512x512. CT slice. Image width 411 mm. Slice index 551. 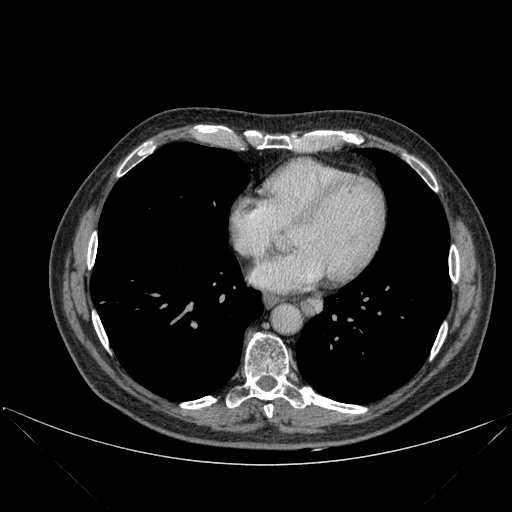 Bone: bounding box (117, 143, 152, 176), (258, 135, 291, 148), (180, 396, 216, 408), (226, 332, 366, 413), (308, 131, 362, 143), (431, 324, 447, 358), (92, 312, 108, 349), (449, 245, 459, 282), (87, 232, 97, 268), (264, 404, 273, 417), (245, 131, 260, 136), (420, 164, 437, 191).
Lung: bounding box (297, 149, 450, 403), (90, 143, 262, 400).